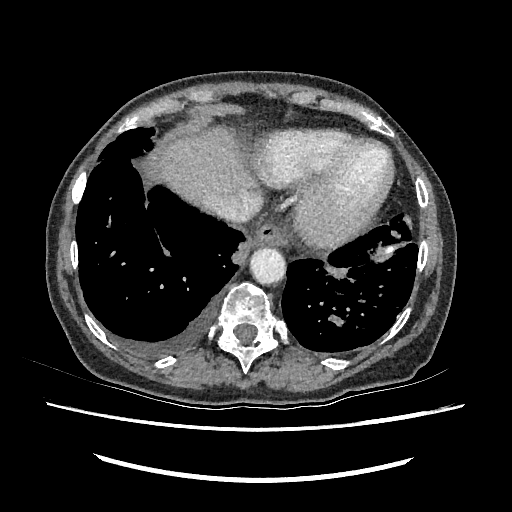
CT image; 512x512
The liver lies within box=[159, 131, 256, 207].